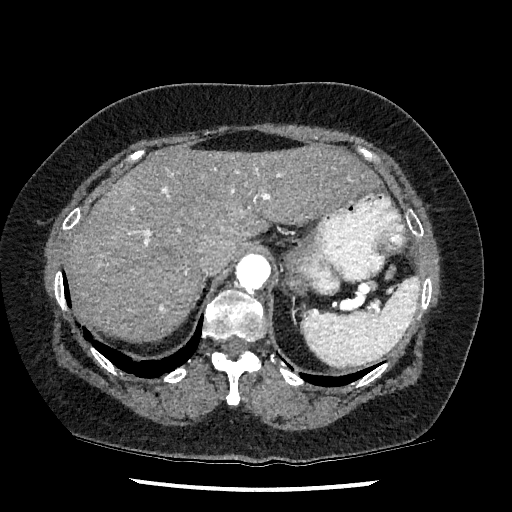

CT image; Abdomen

Segmented structures:
* liver: box(68, 143, 381, 341)